Lower abdomen. CT slice. 512x512 px.
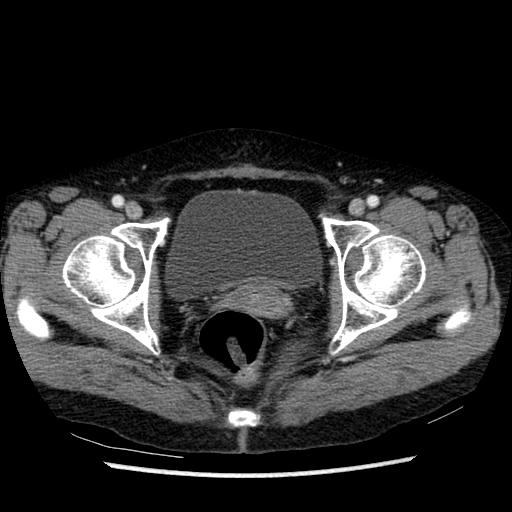
Segmented structures:
- urinary bladder: bbox(164, 190, 323, 301)